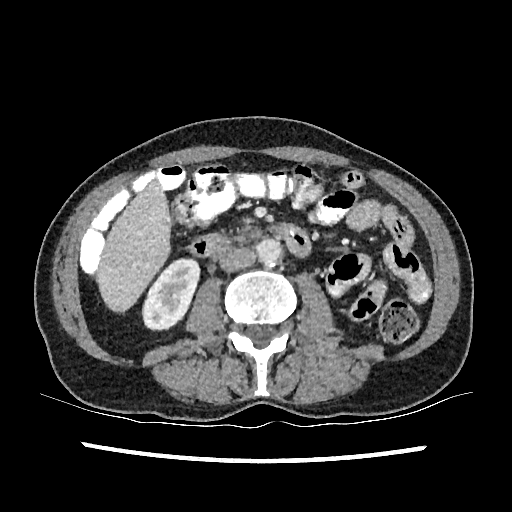
CT slice; Liver

The kidney lies within bbox=[144, 259, 199, 329]. The liver is located at bbox=[99, 179, 169, 310].